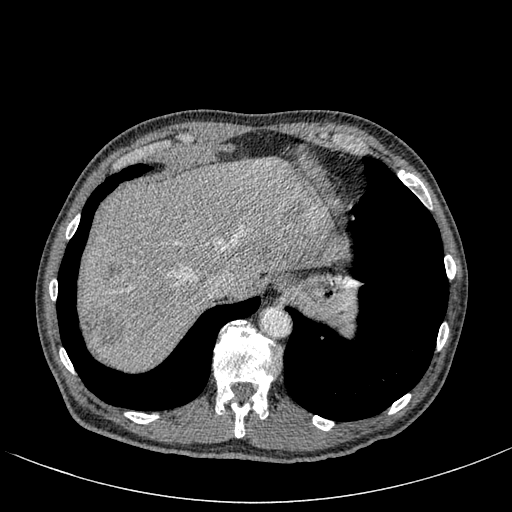
CT scan slice
Segmented structures:
* liver: rect(82, 156, 350, 371)
* liver lesion: rect(285, 201, 309, 222); rect(83, 305, 125, 347); rect(102, 266, 118, 282); rect(253, 250, 270, 260)